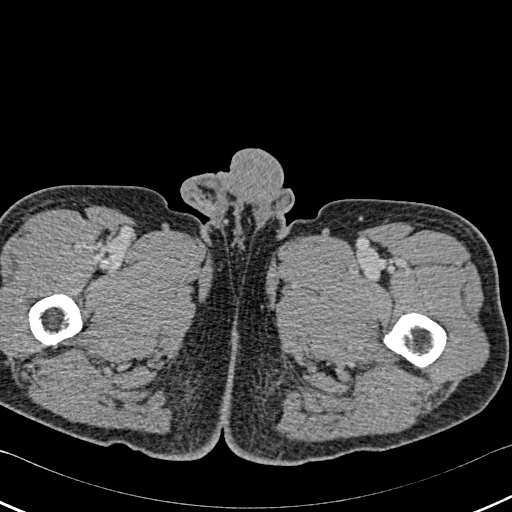
CT slice
• bone: x1=29 y1=294 x2=82 y2=344, x1=379 y1=313 x2=445 y2=366